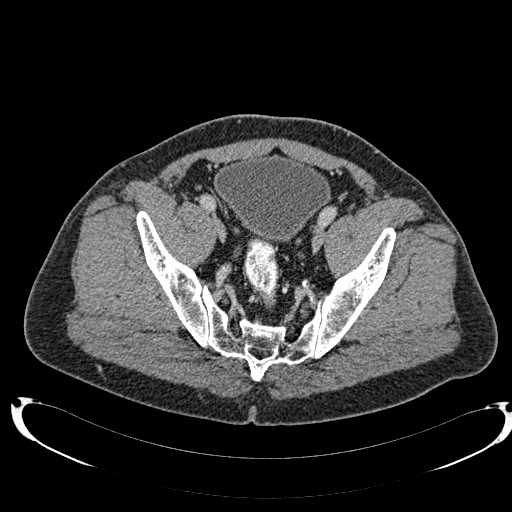 Pelvis, CT
The urinary bladder lies within x1=216, y1=154, x2=330, y2=243.